Field of view 387 mm wide, 1.50 mm slice spacing; CT; Slice 108/141; Abdomen; 512x512 px
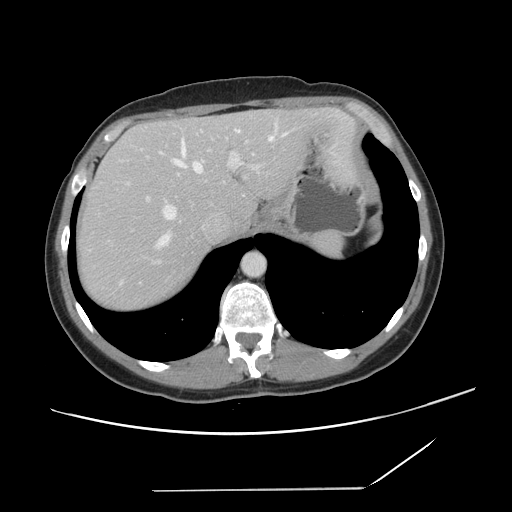

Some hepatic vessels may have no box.
The top 15 hepatic vessel regions (of 17) are located at box=[126, 182, 129, 184]; box=[120, 281, 122, 283]; box=[140, 149, 142, 150]; box=[174, 160, 185, 166]; box=[235, 129, 239, 132]; box=[229, 152, 241, 166]; box=[181, 139, 185, 156]; box=[146, 197, 148, 200]; box=[153, 260, 160, 262]; box=[283, 131, 288, 135]; box=[157, 234, 169, 246]; box=[163, 205, 175, 219]; box=[269, 136, 273, 140]; box=[251, 165, 260, 170]; box=[193, 162, 202, 172].